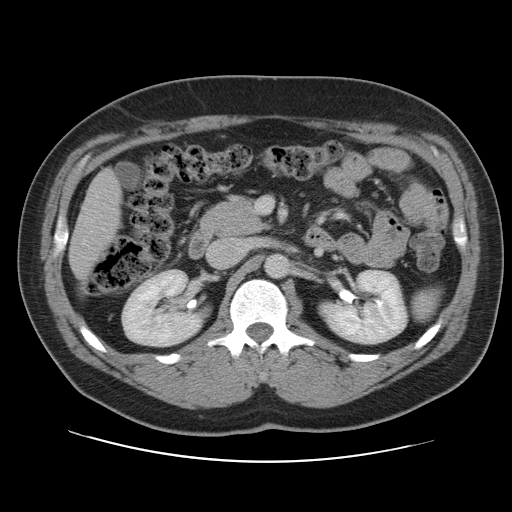 CT scan slice; Image size 512x512

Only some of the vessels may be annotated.
{
  "hepatic_vessel": [
    "x1=92, y1=258, x2=94, y2=259",
    "x1=72, y1=259, x2=74, y2=260",
    "x1=79, y1=215, x2=81, y2=219",
    "x1=83, y1=240, x2=85, y2=243",
    "x1=105, y1=171, x2=111, y2=173",
    "x1=75, y1=269, x2=82, y2=276",
    "x1=87, y1=199, x2=89, y2=201",
    "x1=104, y1=236, x2=110, y2=238"
  ]
}